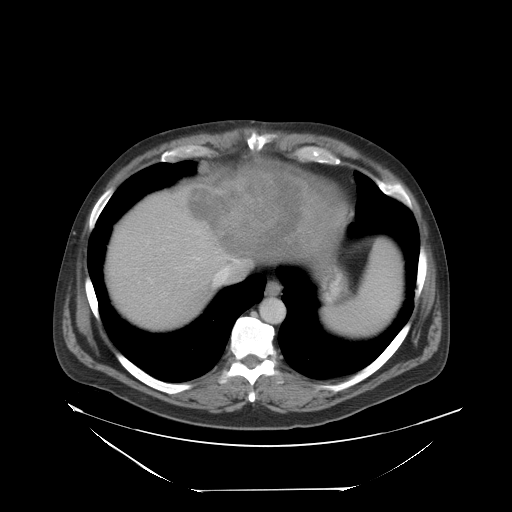 Liver; CT slice
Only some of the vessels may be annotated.
The hepatic vessel is located at 213 251 246 285. The liver tumor is at 186 173 305 257.